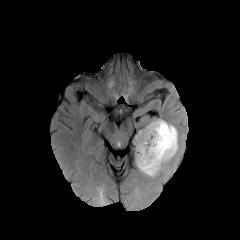
FLAIR MR.
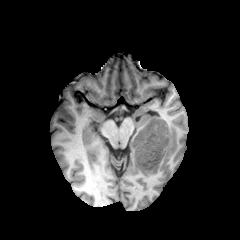
Same slice, T1-weighted MR.
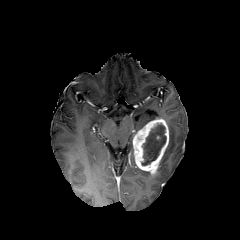
Post-contrast T1-weighted MR image.
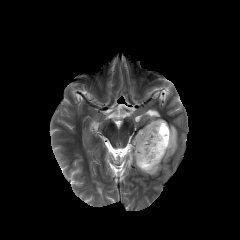
T2-weighted MRI of the same slice.
Image size 240x240
enhancing_tumor:
  - [x1=133, y1=119, x2=169, y2=174]
non-enhancing_tumor_core:
  - [x1=142, y1=124, x2=166, y2=165]
edema:
  - [x1=139, y1=122, x2=178, y2=177]